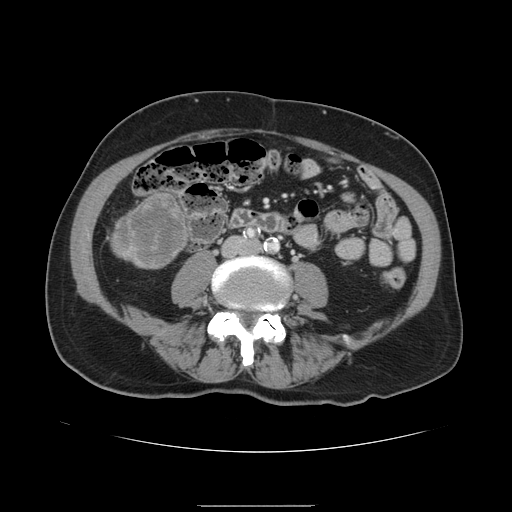 CT image.
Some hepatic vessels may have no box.
<segmentation>
  <liver_tumor>116,194,185,266</liver_tumor>
</segmentation>